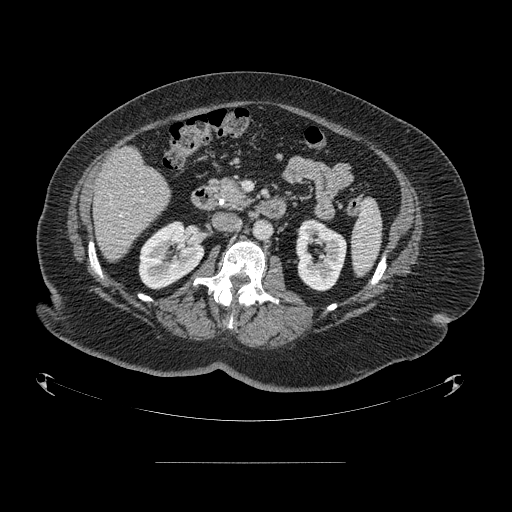

Computed tomography.

Pancreas — 209,178,252,210.